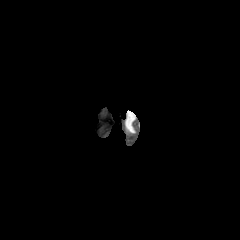
FLAIR magnetic resonance.
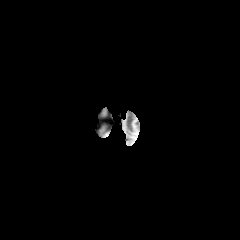
T1-weighted MR.
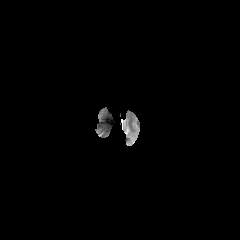
Post-contrast T1-weighted MR.
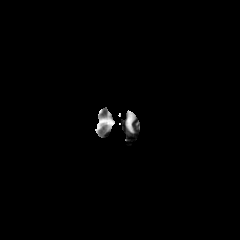
T2-weighted MR of the same slice.
Head
The edema appears at region(124, 110, 136, 134).